Abdomen, Computed tomography, Slice index 11
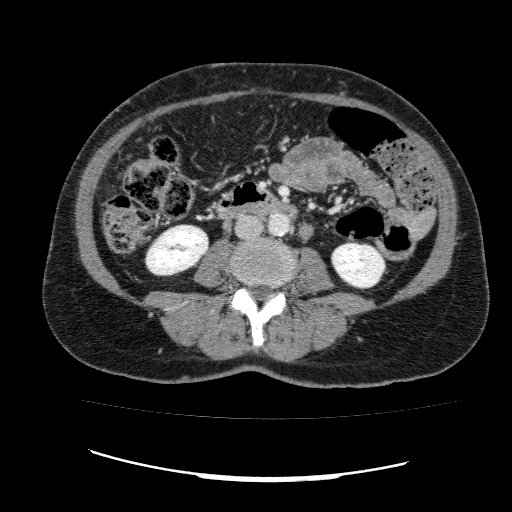
Annotated regions:
- kidney: (x1=332, y1=244, x2=384, y2=287), (x1=146, y1=226, x2=207, y2=274)